FLAIR MR.
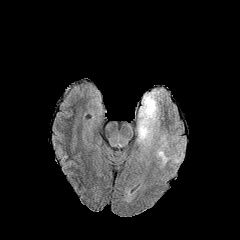
T1-weighted magnetic resonance.
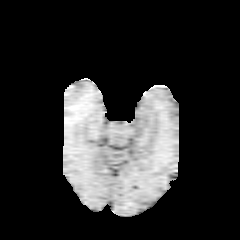
Post-contrast T1-weighted magnetic resonance.
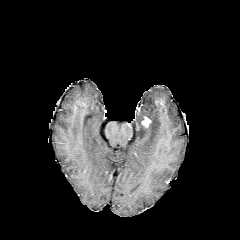
T2-weighted MR.
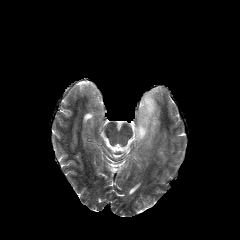
Image size 240x240
Segmented structures:
• edema: x1=136, y1=88, x2=165, y2=149; x1=155, y1=141, x2=169, y2=165
• non-enhancing tumor core: x1=136, y1=113, x2=145, y2=132
• enhancing tumor: x1=141, y1=115, x2=151, y2=128